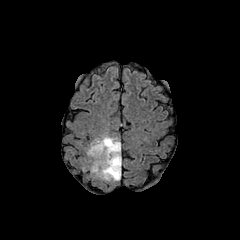
FLAIR MR.
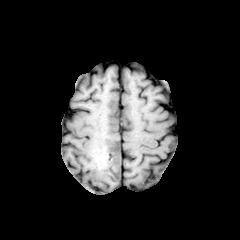
Same slice, T1-weighted MR.
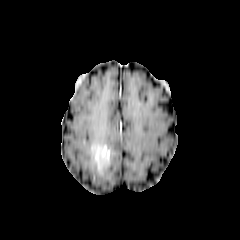
Post-contrast T1-weighted MR of the same slice.
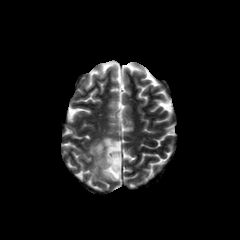
Same slice, T2-weighted MR image.
240x240 px. Brain.
The enhancing tumor appears at (92,145,110,167). The non-enhancing tumor core lies within (92,143,117,170). The edema is located at (86,133,121,181).